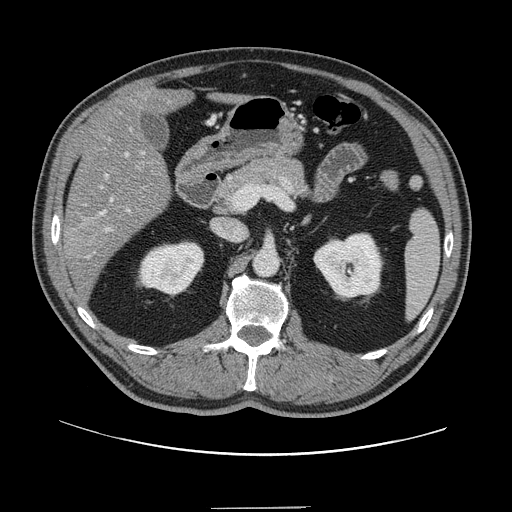

CT scan slice

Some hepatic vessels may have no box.
hepatic_vessel:
  - <bbox>106, 228, 111, 231</bbox>
  - <bbox>126, 154, 128, 156</bbox>
  - <bbox>127, 209, 130, 212</bbox>
  - <bbox>142, 152, 144, 154</bbox>
  - <bbox>97, 211, 106, 216</bbox>
  - <bbox>105, 174, 108, 178</bbox>
  - <bbox>101, 186, 102, 188</bbox>
  - <bbox>111, 198, 112, 201</bbox>
liver_tumor:
  - <bbox>65, 221, 111, 260</bbox>